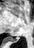 Medial temporal lobe | MRI slice
* posterior hippocampus: left=12, top=39, right=18, bottom=42